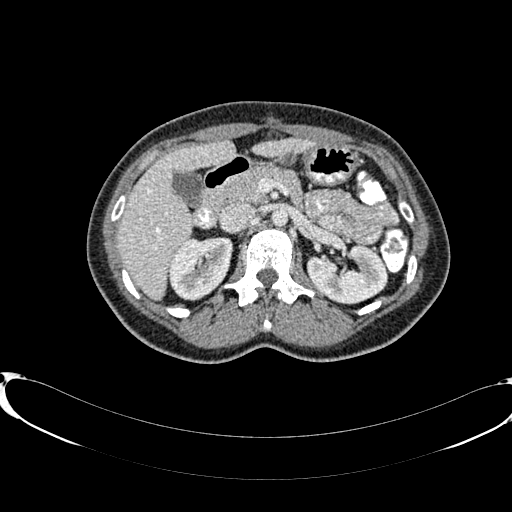

512x512; Liver; CT
Liver = [254,139,313,155], [118,141,234,299].
Kidney = [308,244,386,302], [171,239,231,298].